FLAIR MRI.
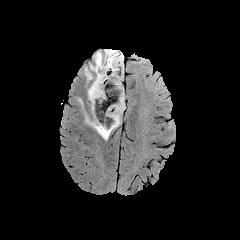
T1-weighted MR image.
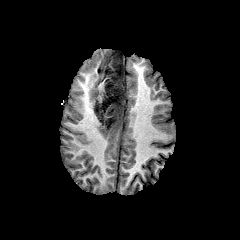
Post-contrast T1-weighted MRI.
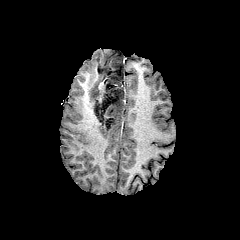
T2-weighted MRI.
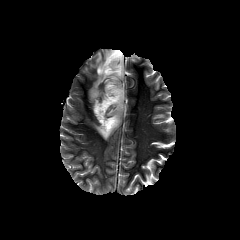
240x240
Non-enhancing tumor core at 95,51,123,130.
Edema at 117,74,123,93; 86,49,125,140.